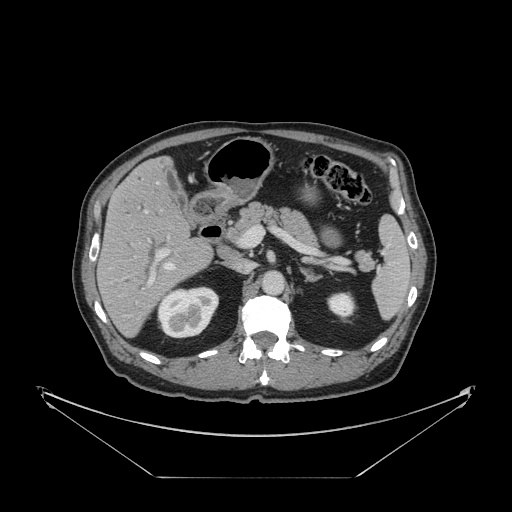 CT
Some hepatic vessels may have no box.
Hepatic vessel at {"x1": 127, "y1": 315, "x2": 129, "y2": 316}, {"x1": 156, "y1": 182, "x2": 158, "y2": 183}, {"x1": 164, "y1": 263, "x2": 173, "y2": 269}, {"x1": 239, "y1": 226, "x2": 263, "y2": 246}, {"x1": 144, "y1": 210, "x2": 147, "y2": 212}, {"x1": 148, "y1": 271, "x2": 153, "y2": 285}, {"x1": 156, "y1": 248, "x2": 169, "y2": 260}.